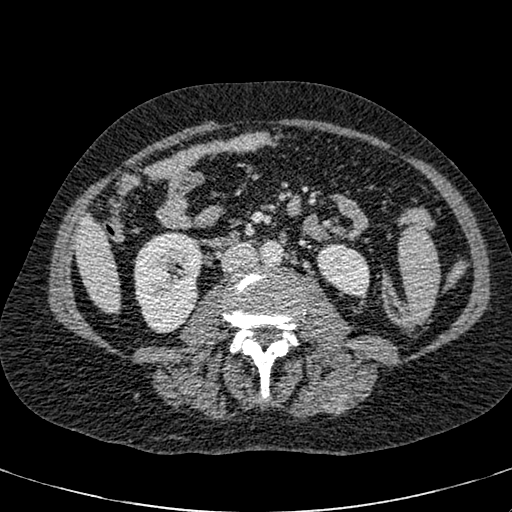 Computed tomography
Annotated regions:
• kidney: left=318, top=244, right=368, bottom=295; left=135, top=233, right=201, bottom=332
• liver: left=74, top=216, right=119, bottom=311